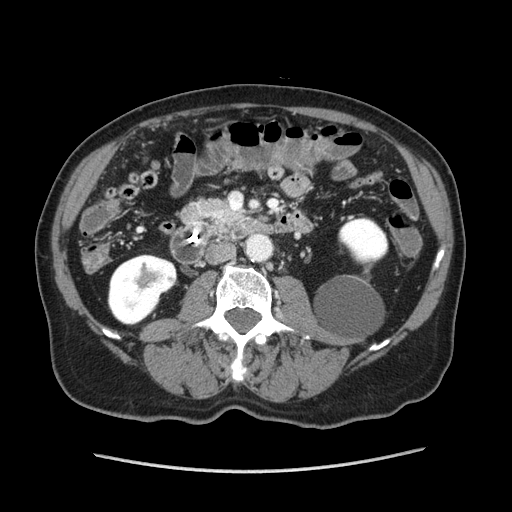
Computed tomography
- pancreas: 182, 198, 245, 236
- pancreatic tumor: 214, 211, 240, 236